Slice 19/90, Image width 400 mm, MR

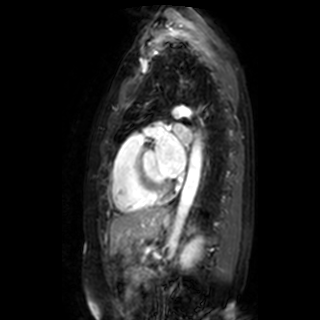 Left atrium: <box>155,131,185,177</box>, <box>173,123,191,140</box>.